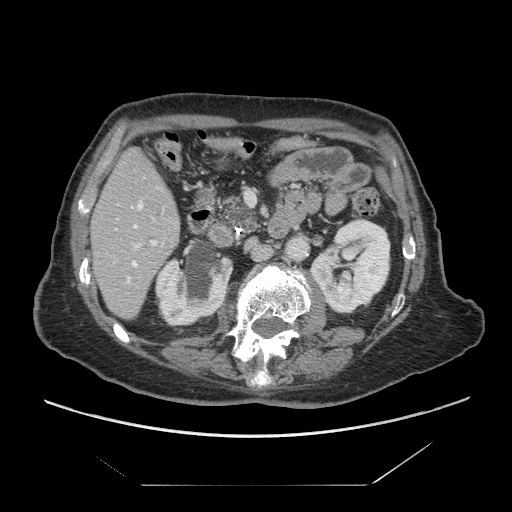 Abdomen; CT
<segmentation>
  <pancreas>[214, 193, 264, 240]</pancreas>
</segmentation>